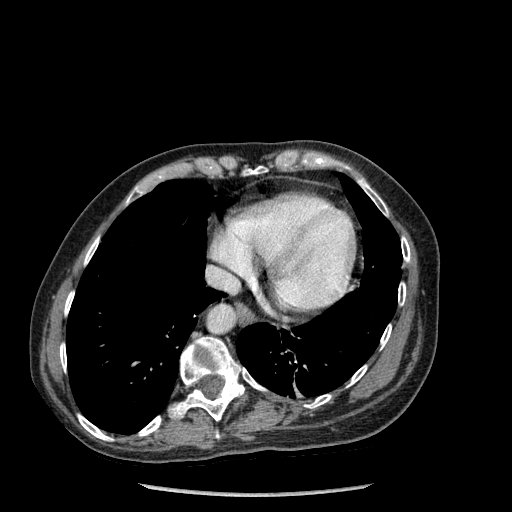
Thorax. CT scan slice.

Lung — rect(236, 174, 402, 398); rect(66, 179, 224, 434).
Bone — rect(126, 185, 145, 204); rect(168, 337, 266, 420); rect(64, 291, 74, 315); rect(347, 365, 367, 387); rect(380, 324, 391, 349); rect(244, 166, 267, 175); rect(84, 237, 99, 265); rect(398, 282, 405, 305); rect(138, 416, 161, 436); rect(304, 394, 331, 408); rect(358, 179, 388, 216); rect(77, 414, 113, 441); rect(59, 343, 66, 372); rect(401, 236, 410, 262).